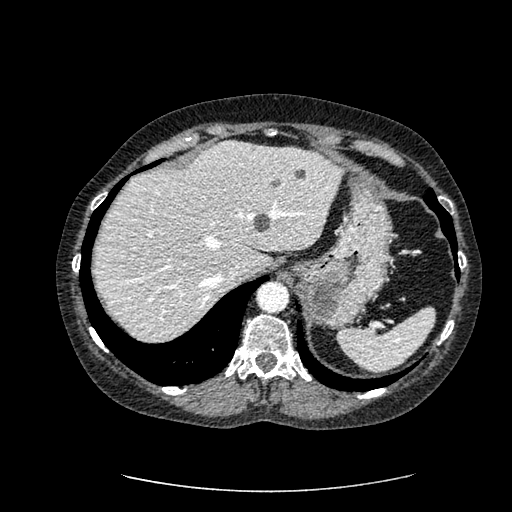
Liver. Computed tomography. 512x512.
liver_lesion:
  - x1=253 y1=214 x2=269 y2=232
  - x1=295 y1=169 x2=305 y2=178
liver:
  - x1=92 y1=141 x2=340 y2=340